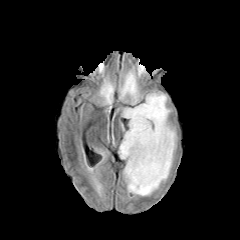
FLAIR magnetic resonance.
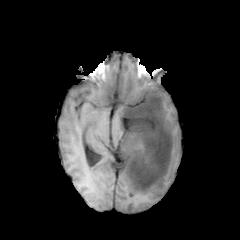
T1-weighted magnetic resonance.
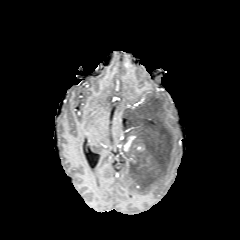
Post-contrast T1-weighted MRI.
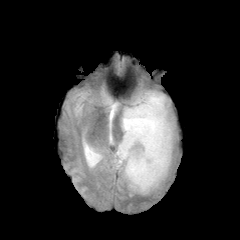
T2-weighted MR image.
Enhancing tumor: bounding box (120,135,135,151).
Edema: bounding box (134,136,145,158), (122,87,176,195), (103,91,110,103), (126,75,133,83).
Non-enhancing tumor core: bounding box (119,94,171,194).